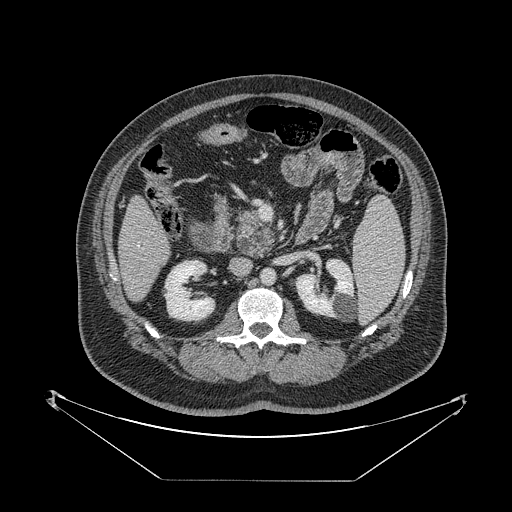
CT scan slice; Image size 512x512
The pancreas lies within <bbox>237, 211, 273, 256</bbox>.